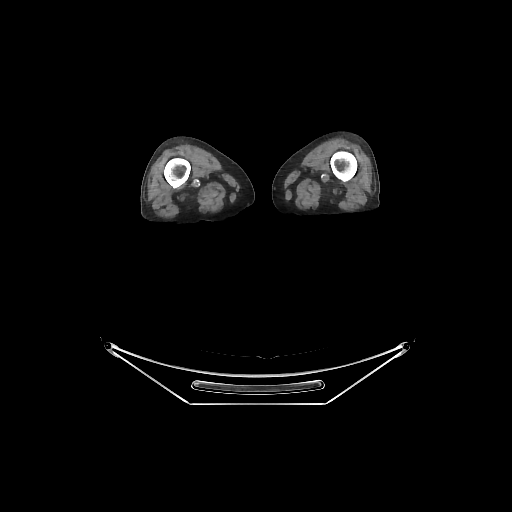 Computed tomography.
2 bone regions are located at (164,158,190,188), (330,151,356,181).